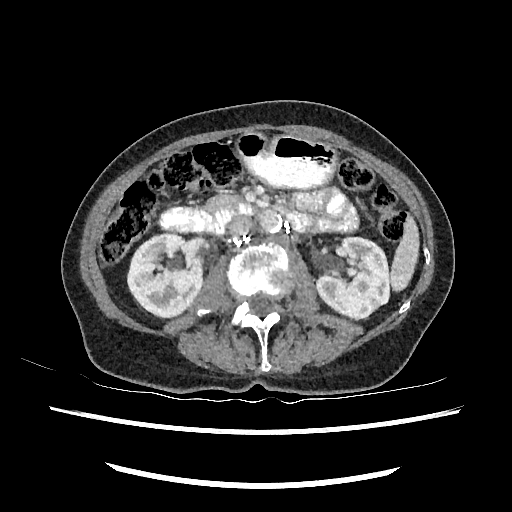

CT slice. 512x512. Abdomen.
Kidney = (x1=128, y1=234, x2=201, y2=316), (x1=317, y1=238, x2=388, y2=317).